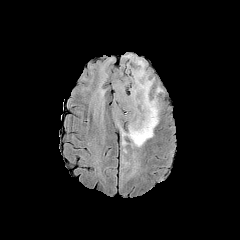
FLAIR MR.
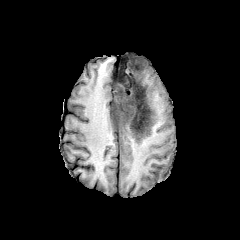
Same slice, T1-weighted MR.
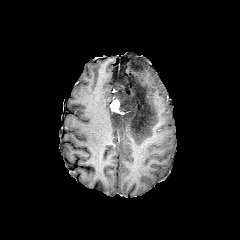
Post-contrast T1-weighted MR image of the same slice.
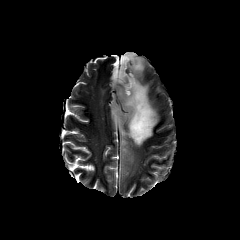
Same slice, T2-weighted MR image.
240x240 | Head
The enhancing tumor lies within 112:100:122:114. 2 non-enhancing tumor core regions appear at 113:112:120:125, 116:77:151:135. 2 edema regions appear at 116:54:162:171, 116:84:129:107.